Image size 240x240. Field of view 240 mm wide, 1.00 mm slice spacing.
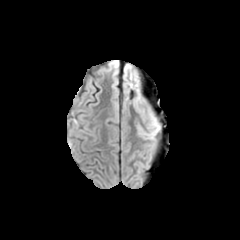
FLAIR MR image.
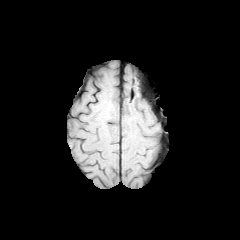
Same slice, T1-weighted MR.
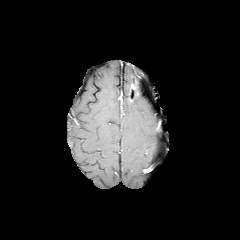
Post-contrast T1-weighted magnetic resonance.
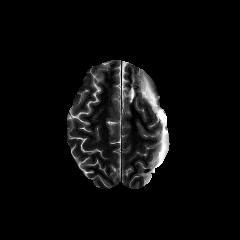
Same slice, T2-weighted MR.
Edema = <bbox>142, 109, 159, 140</bbox>.